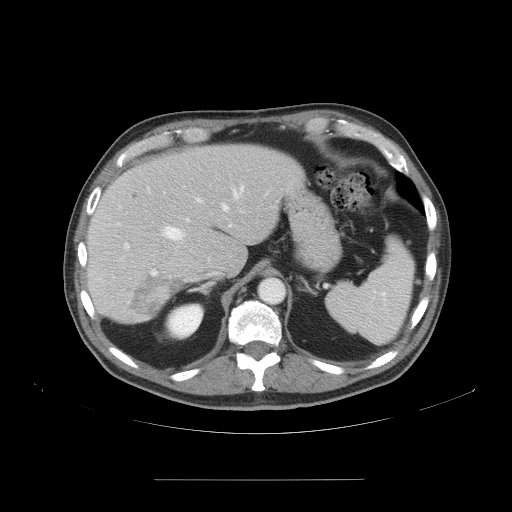

CT, Liver
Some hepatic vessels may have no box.
Findings:
• hepatic vessel: 160 225 186 241, 118 205 121 209, 221 202 228 211, 196 198 200 201, 185 218 189 221, 229 224 231 226, 208 259 209 261, 232 186 243 199, 124 244 128 248
• liver tumor: 125 268 189 317